240x240 px
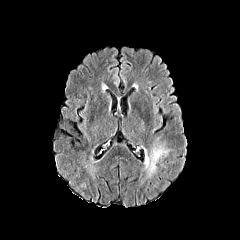
FLAIR MR.
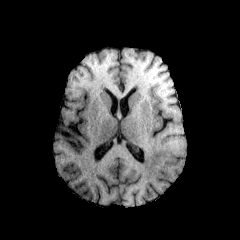
T1-weighted MRI of the same slice.
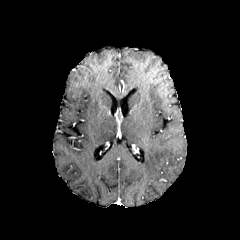
Post-contrast T1-weighted MR image.
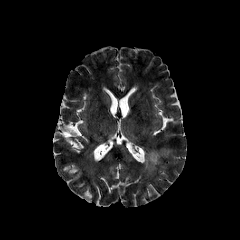
T2-weighted MR image.
The edema appears at bbox(143, 148, 166, 175).